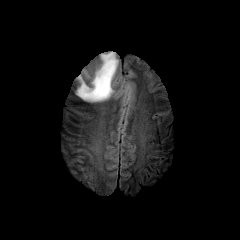
FLAIR MR.
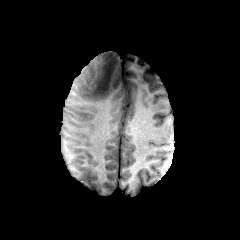
T1-weighted magnetic resonance.
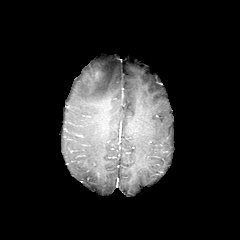
Post-contrast T1-weighted MR of the same slice.
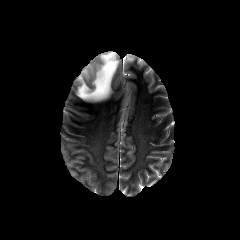
T2-weighted magnetic resonance of the same slice.
240x240; Head
The edema is at 76, 51, 118, 101.